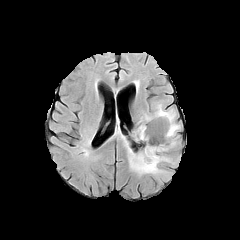
FLAIR MR image.
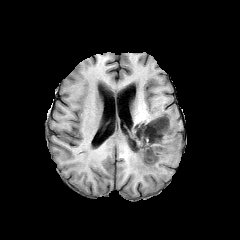
T1-weighted MRI.
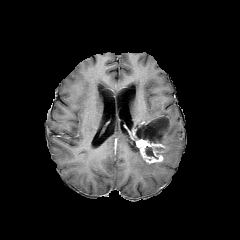
Post-contrast T1-weighted MR image of the same slice.
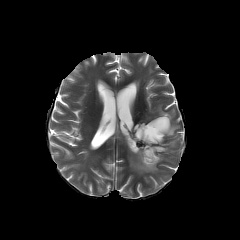
T2-weighted MR of the same slice.
Brain. 240x240.
Enhancing tumor at <box>137,139,163,163</box>.
Edema at <box>123,104,180,175</box>.
Non-enhancing tumor core at <box>136,141,144,157</box>, <box>146,146,153,155</box>, <box>132,117,167,145</box>.